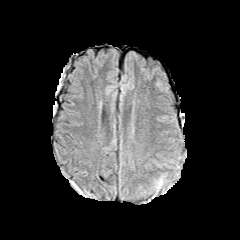
FLAIR MR image.
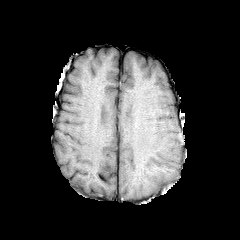
Same slice, T1-weighted MRI.
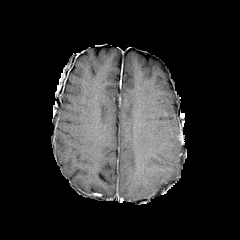
Same slice, post-contrast T1-weighted MR image.
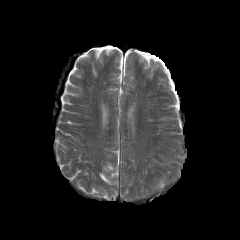
T2-weighted MR image.
Brain.
<segmentation>
  <edema>region(154, 176, 165, 189)</edema>
</segmentation>